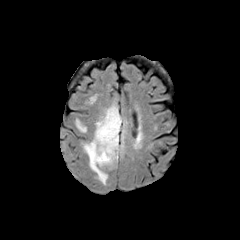
FLAIR magnetic resonance.
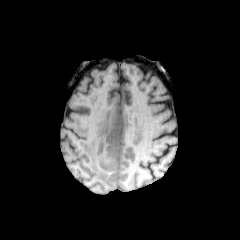
T1-weighted MRI.
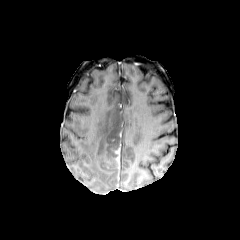
Post-contrast T1-weighted MRI of the same slice.
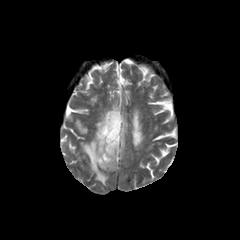
Same slice, T2-weighted magnetic resonance.
240x240 px
enhancing tumor: left=115, top=147, right=120, bottom=169 | edema: left=81, top=103, right=127, bottom=185 | non-enhancing tumor core: left=109, top=141, right=122, bottom=167